CT scan slice. 512x512 px. Slice 51 of 134.

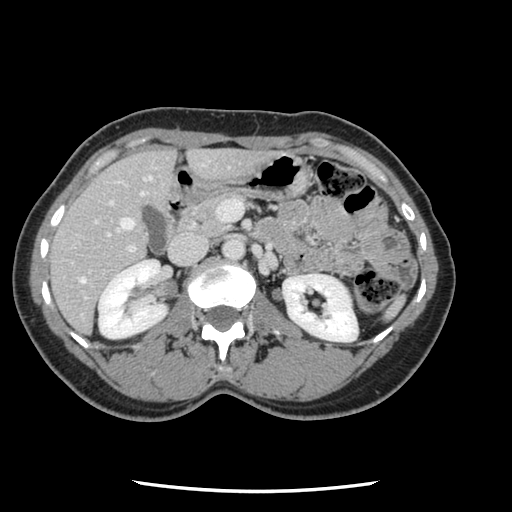 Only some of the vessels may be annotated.
6 hepatic vessel regions appear at (x1=141, y1=191, x2=143, y2=194), (x1=128, y1=245, x2=133, y2=250), (x1=120, y1=217, x2=133, y2=228), (x1=144, y1=175, x2=150, y2=180), (x1=80, y1=278, x2=84, y2=281), (x1=109, y1=200, x2=112, y2=203).